Slice index 27. 512x512 px. Liver. CT.

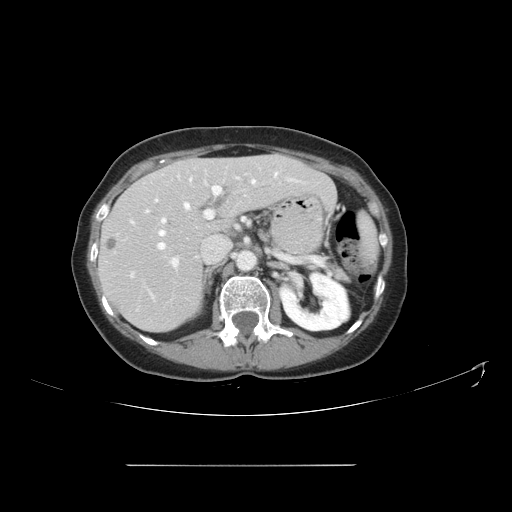

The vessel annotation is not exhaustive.
<segmentation>
  <liver_tumor>105, 236, 116, 250; 235, 165, 248, 176</liver_tumor>
  <hepatic_vessel>159, 230, 164, 235; 158, 243, 164, 248; 161, 218, 165, 222; 274, 172, 277, 176; 212, 185, 221, 194; 171, 258, 178, 266; 204, 209, 213, 218; 189, 178, 191, 180; 288, 178, 300, 182; 146, 210, 148, 212; 155, 199, 157, 201; 251, 180, 255, 183; 184, 203, 189, 208; 131, 220, 134, 223</hepatic_vessel>
</segmentation>